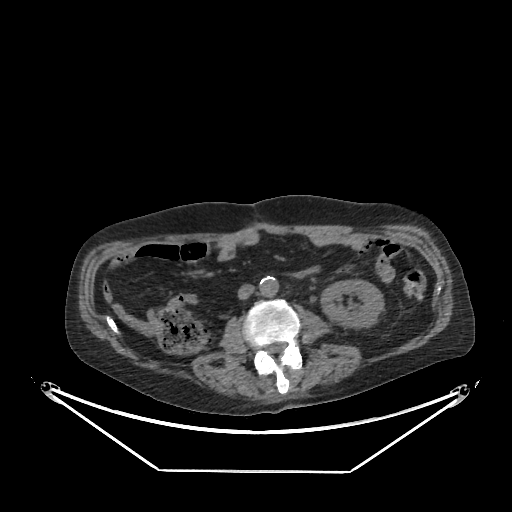 Abdomen. CT scan slice.

The kidney is bounded by 320, 279, 384, 328.